Slice 22/83 | CT | 512x512 px

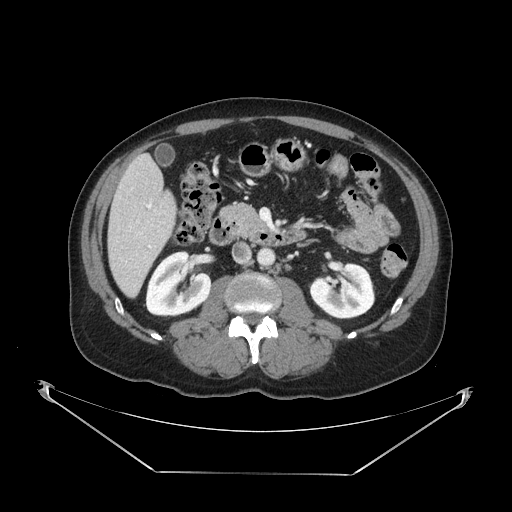 The pancreas appears at 220, 203, 268, 234.